CT slice, Slice 28/45, Liver, 512x512 px 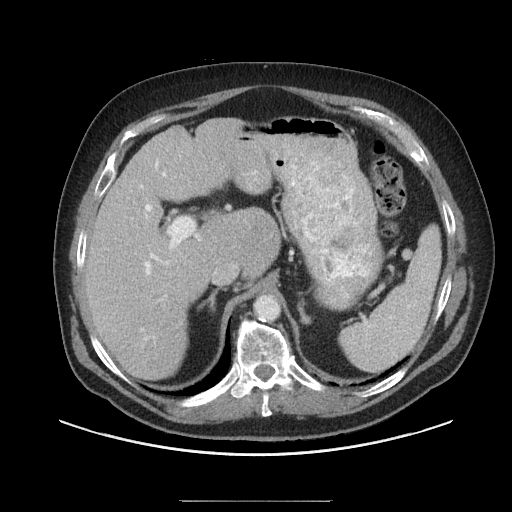

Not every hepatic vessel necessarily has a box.
* hepatic vessel: <box>163,173,165,175</box>, <box>198,238,200,239</box>, <box>140,185,142,188</box>, <box>155,162,157,168</box>, <box>145,262,150,273</box>, <box>141,328,144,330</box>, <box>169,218,194,248</box>, <box>164,295,166,297</box>, <box>163,261,168,264</box>, <box>150,254,158,259</box>, <box>145,205,151,210</box>